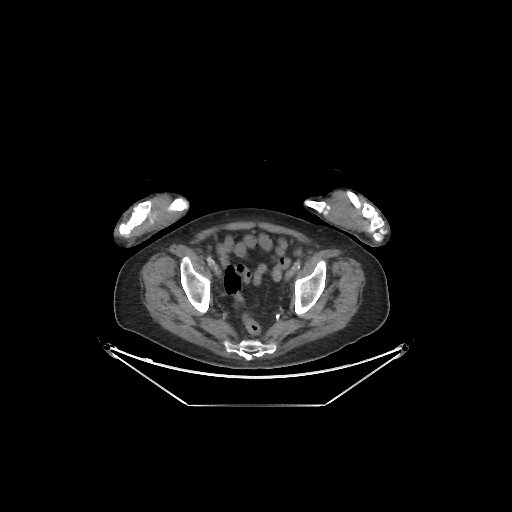
Computed tomography, 512x512 px
7 bone regions are bounded by l=305, t=200, r=329, b=213; l=347, t=191, r=385, b=240; l=224, t=341, r=275, b=359; l=180, t=257, r=209, b=313; l=295, t=261, r=325, b=315; l=167, t=199, r=187, b=210; l=119, t=201, r=155, b=236.